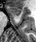

MRI
Annotated regions:
• anterior hippocampus: region(8, 7, 21, 15)